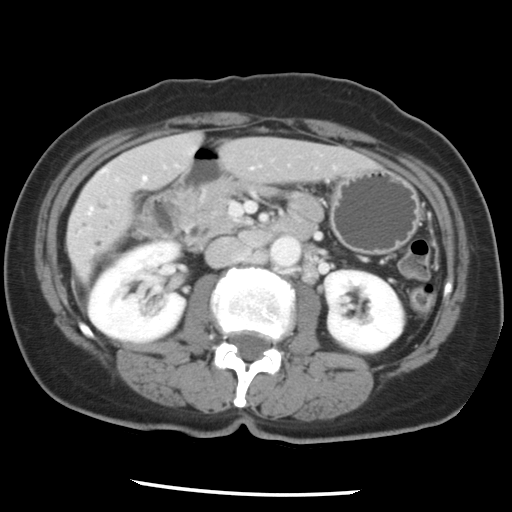

CT slice
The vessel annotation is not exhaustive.
hepatic vessel: rect(143, 176, 145, 179)